Computed tomography; Liver; Image size 512x512
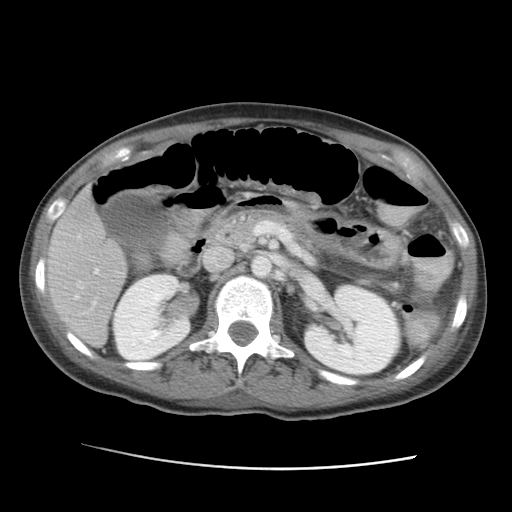 {
  "kidney": [
    "x1=114, y1=275, x2=189, y2=359",
    "x1=304, y1=285, x2=399, y2=374"
  ],
  "liver": [
    "x1=47, y1=185, x2=126, y2=346"
  ]
}